Computed tomography

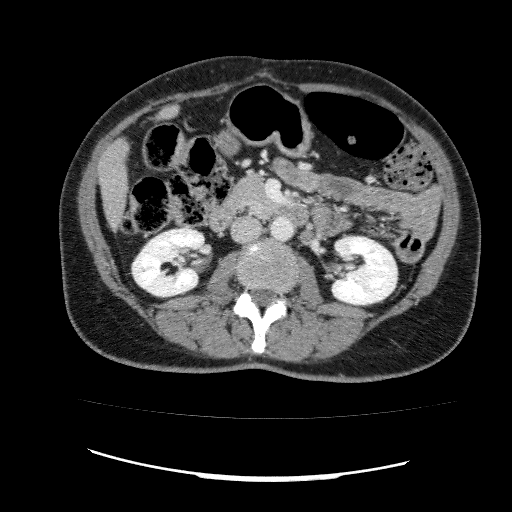

liver: 99 140 127 230, 158 106 179 119 | kidney: 132 228 203 296, 332 237 396 304